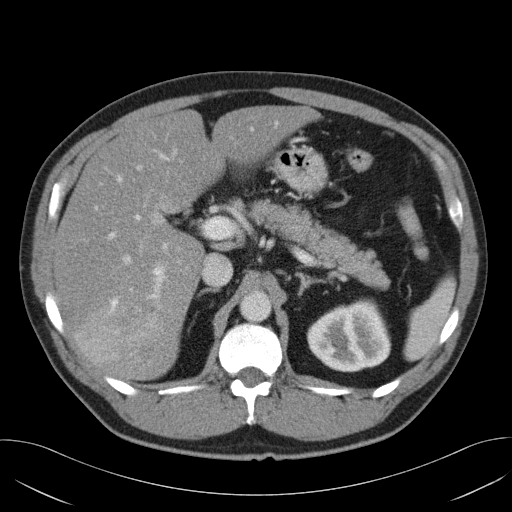
CT slice.
The pancreas is bounded by <bbox>246, 199, 389, 289</bbox>.